512x512 px. Field of view 381 mm wide, 0.80 mm slice spacing. Slice index 380. CT slice. 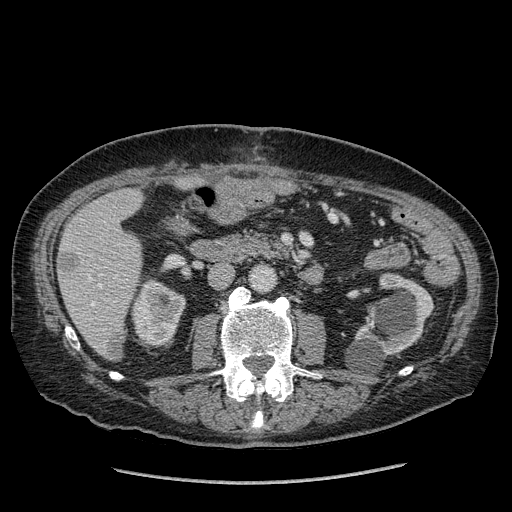

Liver = 177:178:207:189, 58:188:142:360.
Hepatic lesion = 108:333:122:360, 57:252:79:269.
Kidney = 133:281:185:344, 355:273:433:354.